Image width 465 mm; Computed tomography; Slice 31 of 103 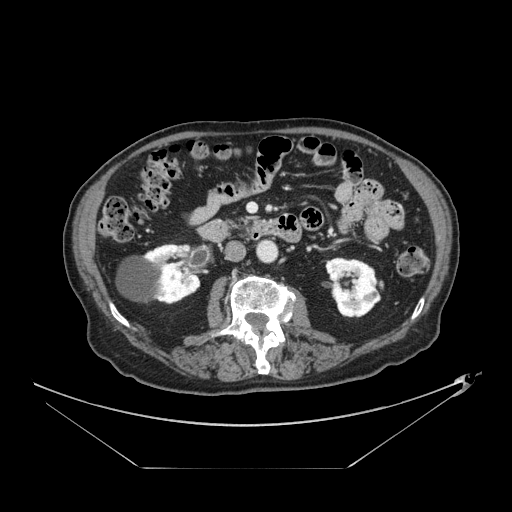 The pancreas is located at left=238, top=217, right=253, bottom=226.